512x512, CT, Slice index 496

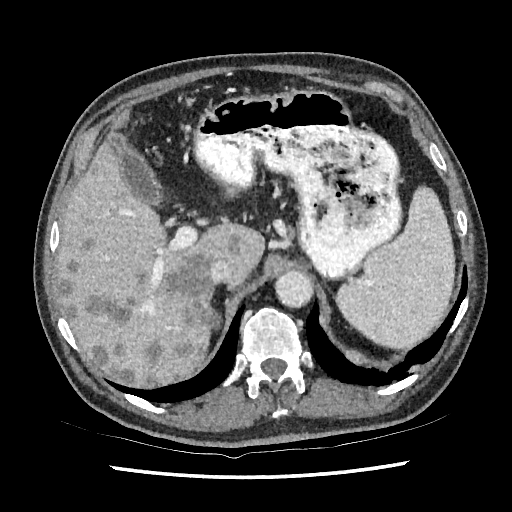

Focal liver lesion — 59,280,71,296; 166,252,212,327; 143,341,163,368; 78,237,94,253; 84,295,135,324; 93,344,133,382; 228,234,241,255; 64,305,77,321; 175,340,204,358; 66,259,78,273.
Liver — 56,123,263,385.